MR; Hippocampus 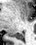
posterior_hippocampus:
  - <box>8,32,23,39</box>